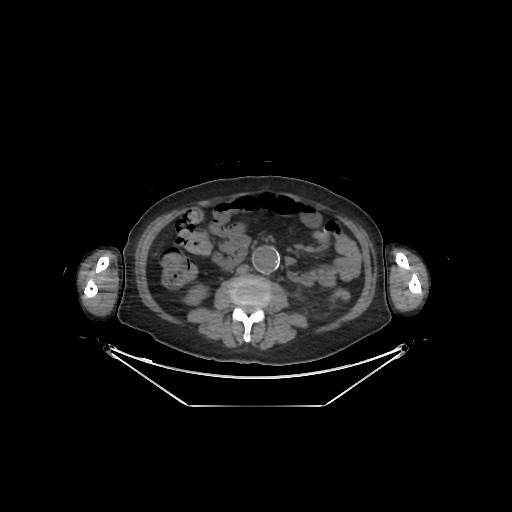
Image size 512x512, CT image
Annotated regions:
- kidney: left=183, top=285, right=208, bottom=305
- bone: left=230, top=277, right=270, bottom=341; left=396, top=252, right=421, bottom=295; left=84, top=278, right=97, bottom=297; left=96, top=255, right=108, bottom=273